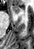

Image size 34x49 | Magnetic resonance

Anterior hippocampus — 11:5:20:12.